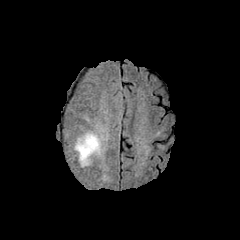
FLAIR magnetic resonance.
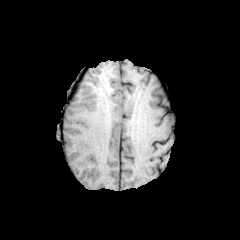
T1-weighted MR image of the same slice.
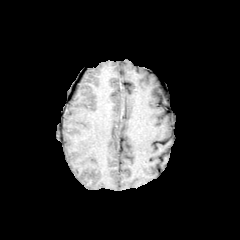
Same slice, post-contrast T1-weighted MRI.
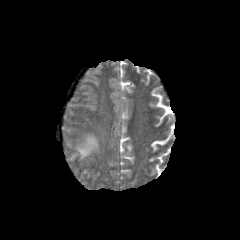
Same slice, T2-weighted MR.
edema: [75, 133, 100, 164]